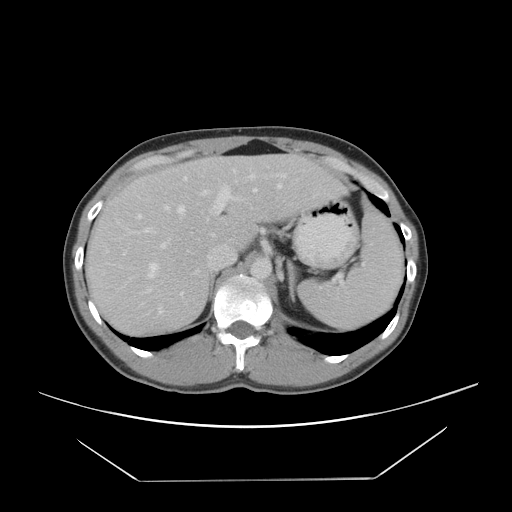

CT scan slice
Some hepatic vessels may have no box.
Most prominent 15 of 20 hepatic vessel regions at box=[193, 270, 198, 273]; box=[276, 173, 286, 177]; box=[164, 205, 169, 211]; box=[184, 177, 187, 180]; box=[233, 169, 236, 172]; box=[144, 227, 152, 232]; box=[137, 215, 141, 218]; box=[123, 250, 126, 253]; box=[178, 205, 184, 214]; box=[210, 185, 240, 214]; box=[277, 183, 281, 188]; box=[249, 174, 254, 179]; box=[158, 307, 162, 313]; box=[202, 190, 209, 194]; box=[148, 263, 158, 277].